Chest. CT.
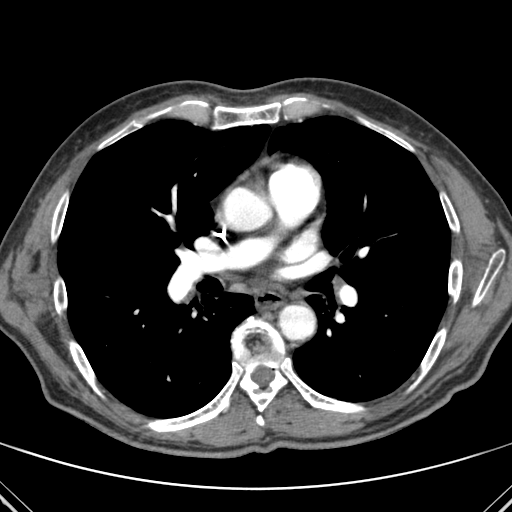

Bone: (left=147, top=316, right=364, bottom=431), (left=69, top=341, right=101, bottom=395), (left=472, top=252, right=502, bottom=306), (left=168, top=277, right=188, bottom=301), (left=416, top=328, right=446, bottom=383), (left=54, top=281, right=66, bottom=313), (left=98, top=121, right=141, bottom=148), (left=448, top=260, right=462, bottom=302), (left=358, top=117, right=413, bottom=150), (left=256, top=416, right=264, bottom=425), (left=440, top=192, right=459, bottom=232), (left=182, top=97, right=305, bottom=128), (left=51, top=193, right=68, bottom=241).
Lung: (left=57, top=116, right=450, bottom=417).